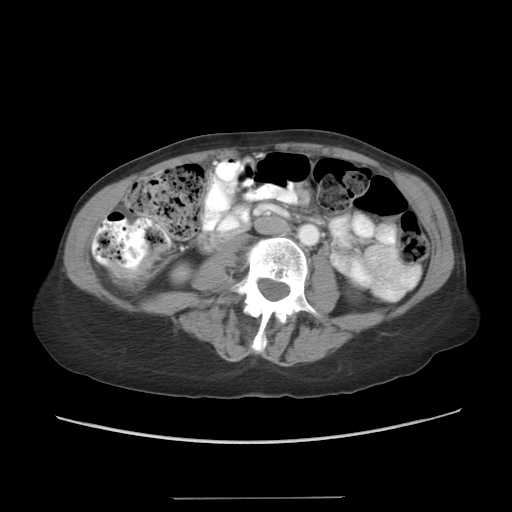 CT slice
Findings:
* colon tumor: [110,249,161,279]